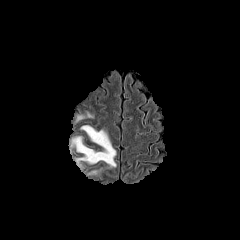
FLAIR MR.
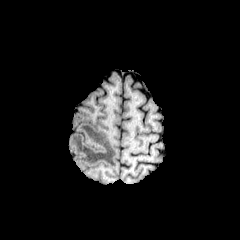
Same slice, T1-weighted MR.
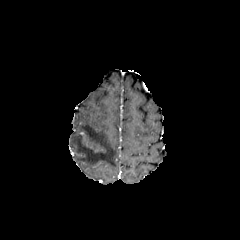
Post-contrast T1-weighted magnetic resonance.
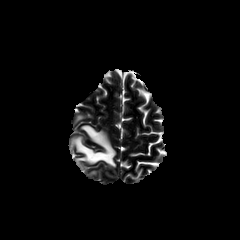
Same slice, T2-weighted MR image.
Brain
<segmentation>
  <edema>box=[72, 125, 116, 167]</edema>
</segmentation>